Brain, Field of view 240 mm wide, 1.00 mm slice spacing
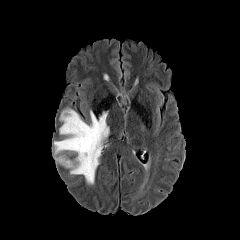
FLAIR MRI.
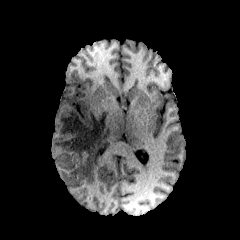
T1-weighted MR.
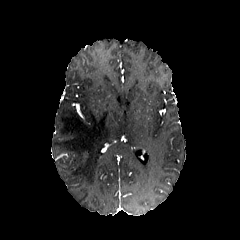
Post-contrast T1-weighted magnetic resonance.
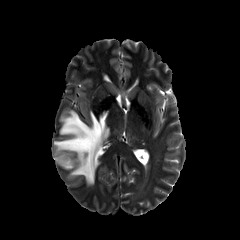
T2-weighted MRI.
edema:
  - bbox=[54, 108, 109, 186]